CT image. Slice 86/111.
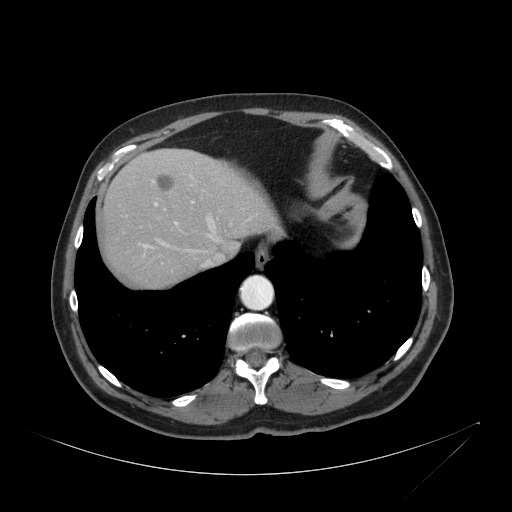
The liver is located at 101 150 281 287.